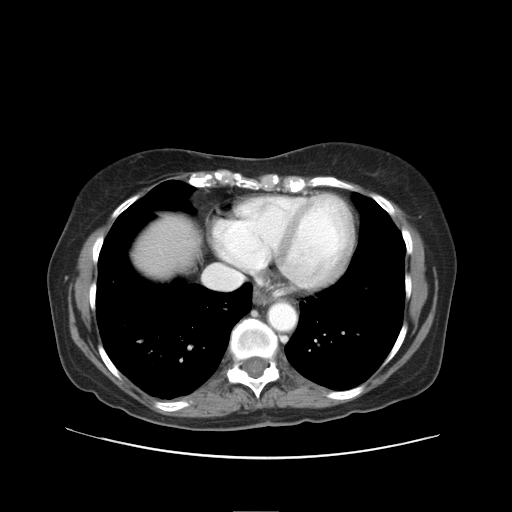
Computed tomography
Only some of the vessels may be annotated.
<segmentation>
  <hepatic_vessel><box>219,261,240,287</box></hepatic_vessel>
</segmentation>